Head. 240x240 px.
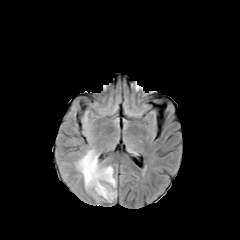
FLAIR magnetic resonance.
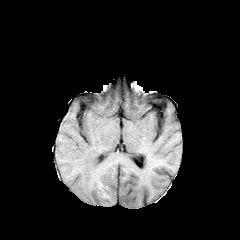
T1-weighted magnetic resonance of the same slice.
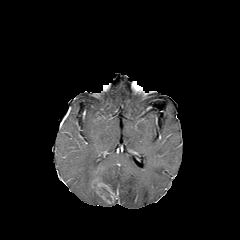
Post-contrast T1-weighted magnetic resonance.
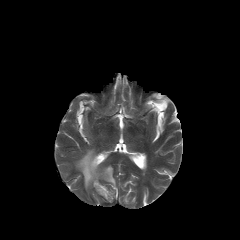
T2-weighted MRI.
Edema: bounding box [76,148,116,202].